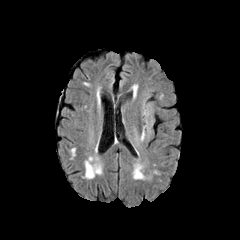
FLAIR magnetic resonance.
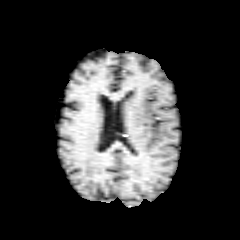
T1-weighted MR image.
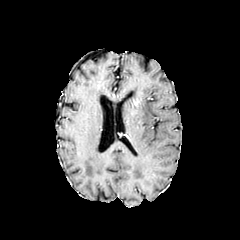
Same slice, post-contrast T1-weighted MRI.
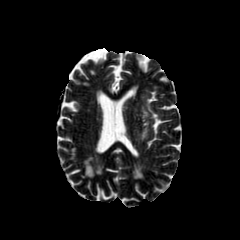
Same slice, T2-weighted MRI.
Brain
The edema lies within <box>140,103,152,140</box>.